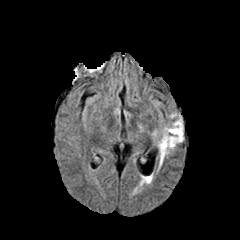
FLAIR MRI.
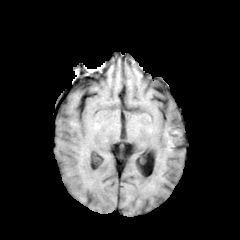
Same slice, T1-weighted MRI.
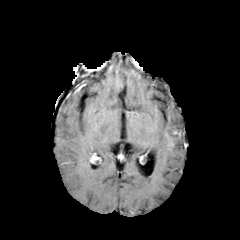
Same slice, post-contrast T1-weighted MR.
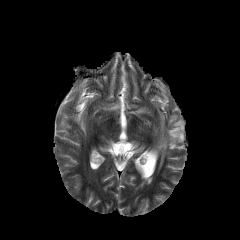
Same slice, T2-weighted MR.
Edema: bounding box [157, 113, 183, 164], [141, 176, 151, 184].